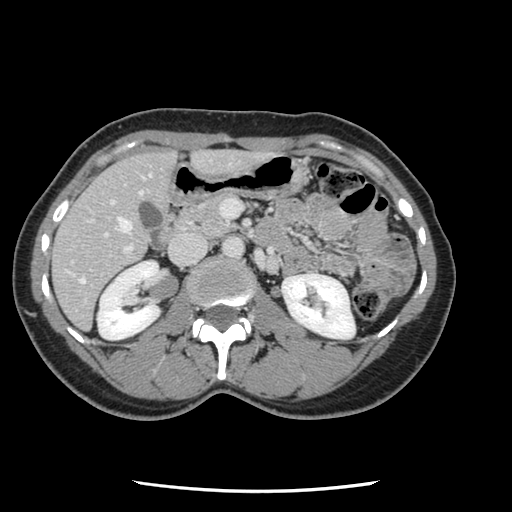

CT, Liver
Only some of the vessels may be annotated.
<segmentation>
  <hepatic_vessel>(left=124, top=246, right=130, bottom=250), (left=81, top=278, right=84, bottom=282), (left=111, top=201, right=113, bottom=203), (left=118, top=217, right=130, bottom=231)</hepatic_vessel>
</segmentation>